CT

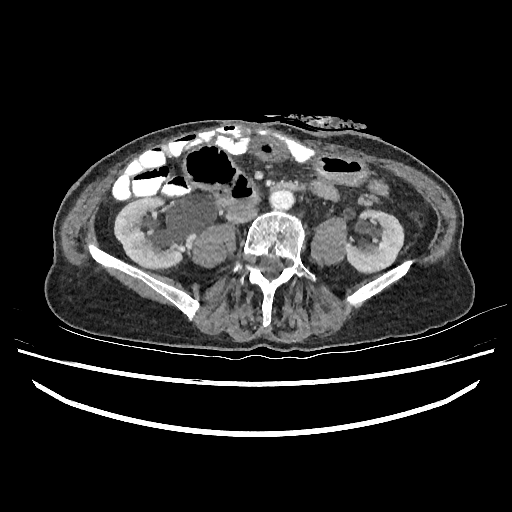

{"kidney": ["(114, 198, 184, 267)", "(186, 234, 195, 248)", "(346, 211, 403, 271)"]}